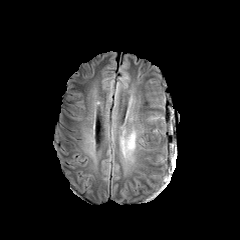
FLAIR MR.
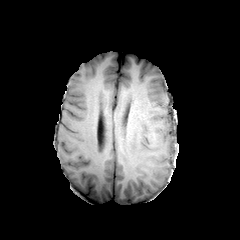
Same slice, T1-weighted MR image.
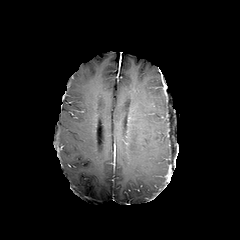
Same slice, post-contrast T1-weighted MR.
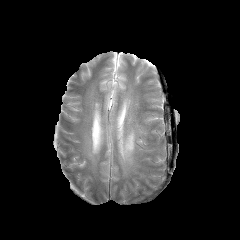
T2-weighted MR image.
Head | Image size 240x240
The edema is bounded by 120,130,137,157.